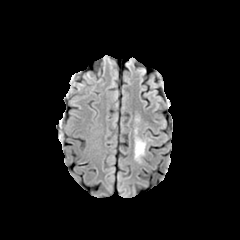
FLAIR MR.
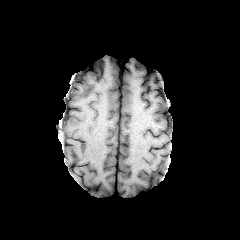
T1-weighted MR image.
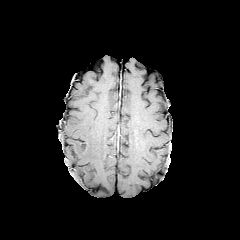
Post-contrast T1-weighted magnetic resonance of the same slice.
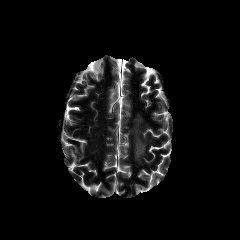
T2-weighted MR.
Edema: (134, 128, 145, 160).